Liver; Slice 23 of 31; Image width 384 mm; CT scan slice
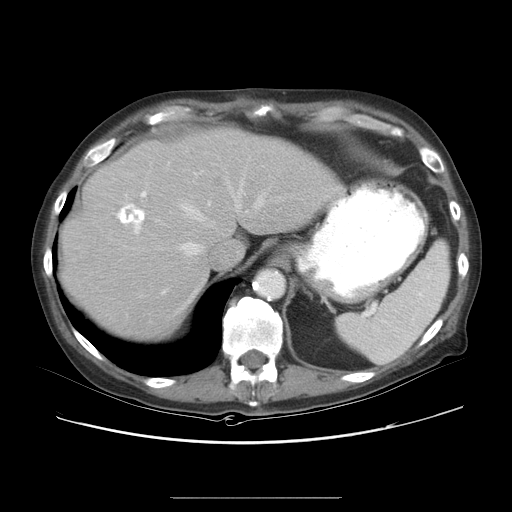 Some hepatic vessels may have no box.
The liver tumor is at x1=125, y1=209, x2=132, y2=217. 6 hepatic vessel regions are located at x1=256, y1=197, x2=262, y2=206; x1=181, y1=203, x2=205, y2=220; x1=225, y1=166, x2=246, y2=211; x1=248, y1=157, x2=249, y2=159; x1=176, y1=289, x2=197, y2=312; x1=179, y1=243, x2=202, y2=254.